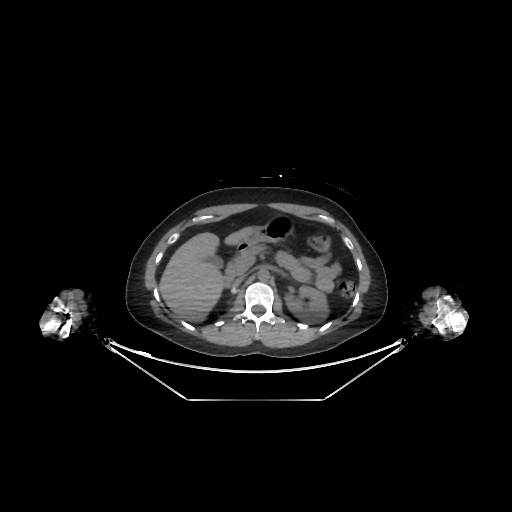

CT slice
* kidney: 284:285:328:323
* liver: 156:233:227:321, 225:226:272:249